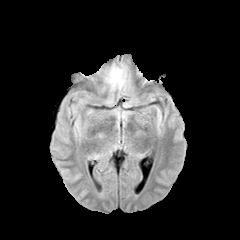
FLAIR magnetic resonance.
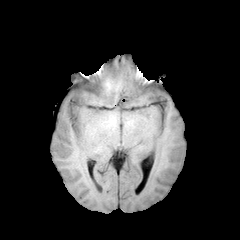
T1-weighted MR.
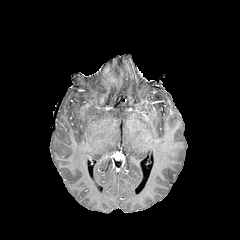
Post-contrast T1-weighted magnetic resonance.
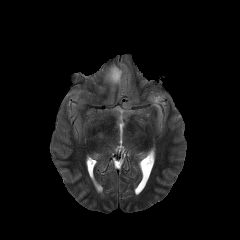
T2-weighted MR of the same slice.
Image size 240x240
Edema: bounding box bbox(103, 62, 129, 97).